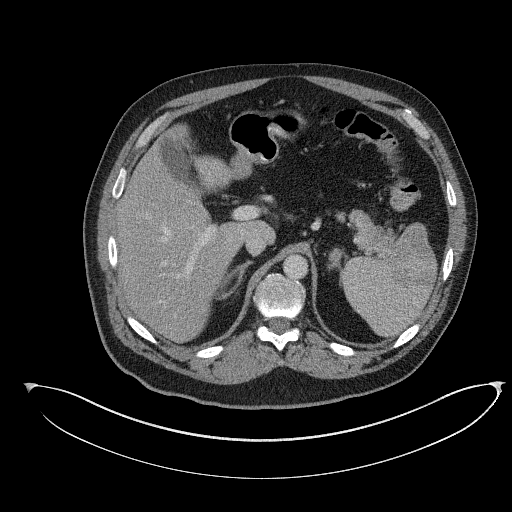

CT

Pancreatic tumor = l=353, t=210, r=373, b=245.
Pancreas = l=358, t=223, r=392, b=254.